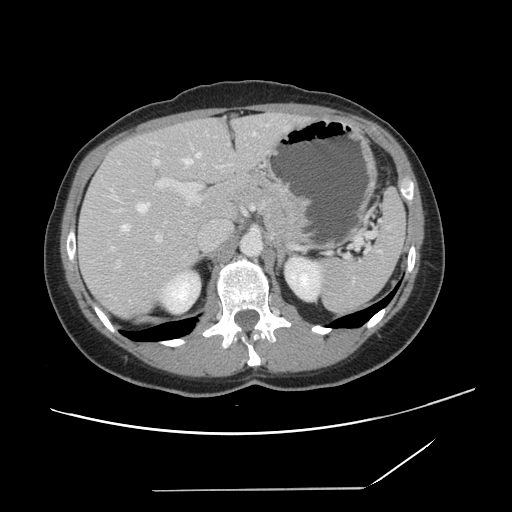 CT scan slice
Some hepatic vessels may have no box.
Most prominent 15 of 17 hepatic vessel regions = (left=156, top=152, right=158, bottom=155), (left=184, top=159, right=191, bottom=164), (left=187, top=203, right=189, bottom=205), (left=137, top=203, right=149, bottom=212), (left=115, top=209, right=121, bottom=211), (left=121, top=225, right=128, bottom=230), (left=156, top=234, right=161, bottom=241), (left=252, top=132, right=255, bottom=135), (left=110, top=246, right=114, bottom=250), (left=196, top=153, right=200, bottom=156), (left=153, top=159, right=158, bottom=165), (left=116, top=260, right=119, bottom=267), (left=110, top=191, right=116, bottom=198), (left=157, top=179, right=193, bottom=189), (left=199, top=185, right=201, bottom=188).